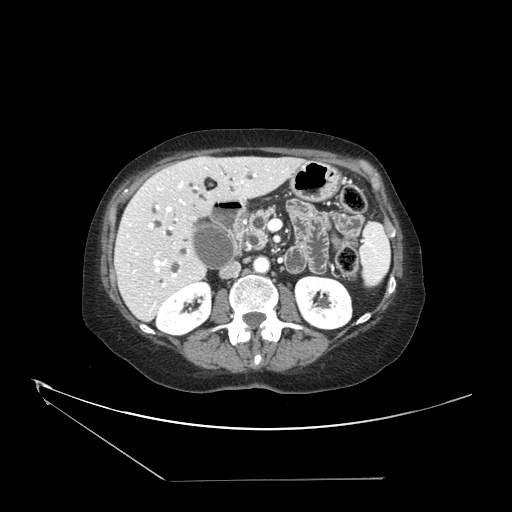

CT
Pancreas: bounding box (251, 209, 272, 244), (271, 258, 281, 271).